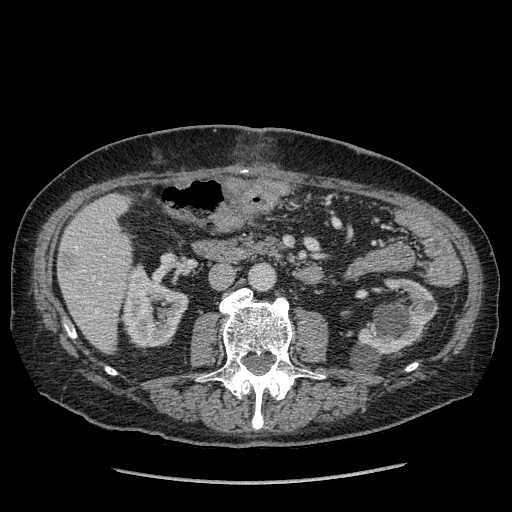 CT image

Liver: x1=58 y1=194 x2=131 y2=353.
Focal liver lesion: x1=62 y1=252 x2=78 y2=269.
Kidney: x1=358 y1=279 x2=437 y2=353, x1=123 y1=266 x2=187 y2=346.